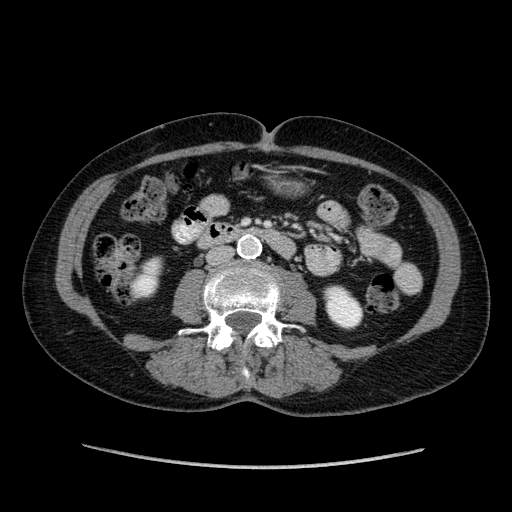 CT scan slice
3 kidney regions are bounded by 146 262 156 274, 328 288 360 326, 134 275 155 294.